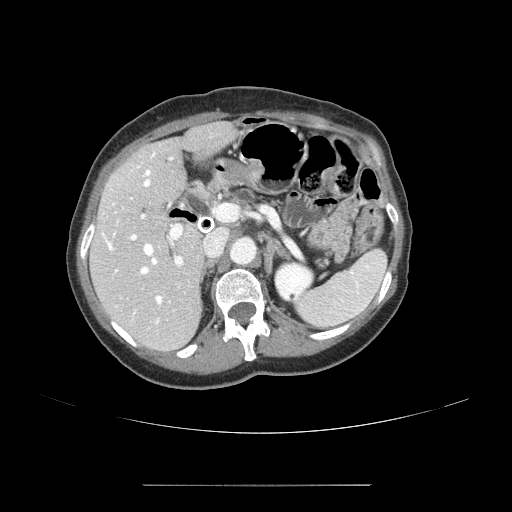

Abdomen. CT.
2 pancreas regions are located at box(319, 258, 328, 267); box(233, 191, 257, 206).